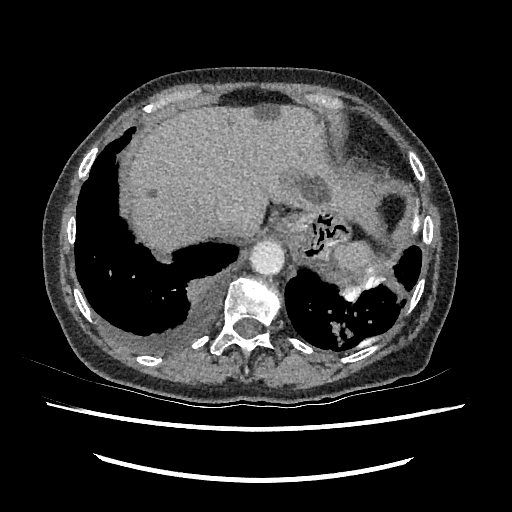
512x512. CT slice.

Findings:
* focal liver lesion: region(148, 189, 155, 198); region(282, 168, 332, 203); region(255, 106, 278, 118)
* liver: region(129, 106, 353, 252)